512x512 px | CT image 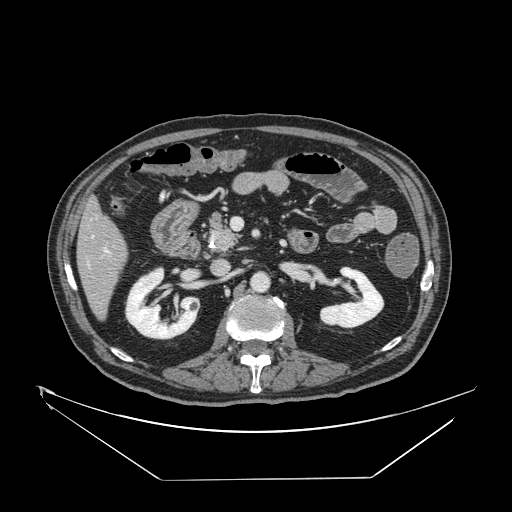
The pancreas appears at <box>201,210,243,257</box>. The pancreatic tumor appears at <box>211,230,234,250</box>.